CT 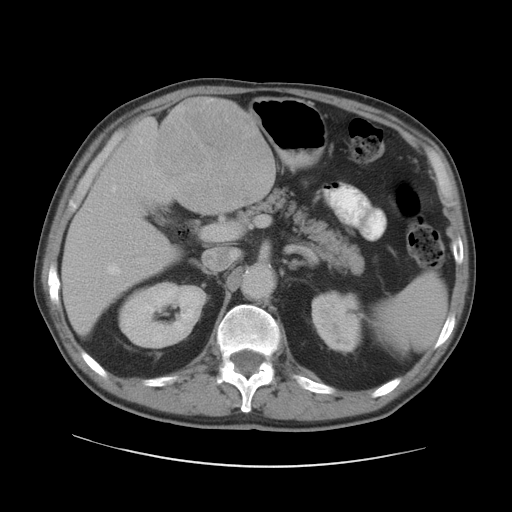
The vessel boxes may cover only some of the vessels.
{"hepatic_vessel": ["region(139, 232, 140, 235)", "region(158, 257, 160, 263)", "region(107, 263, 120, 274)", "region(152, 246, 165, 250)", "region(139, 138, 141, 142)", "region(150, 258, 152, 260)", "region(112, 186, 115, 191)", "region(143, 176, 145, 178)"], "liver_tumor": ["region(155, 98, 274, 213)"]}